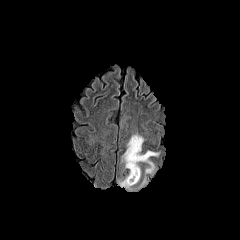
FLAIR MR.
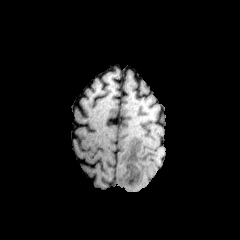
T1-weighted MRI.
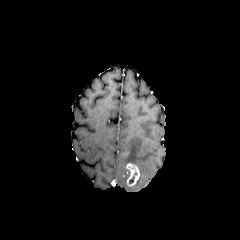
Same slice, post-contrast T1-weighted magnetic resonance.
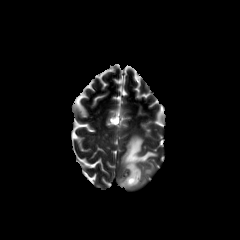
T2-weighted magnetic resonance of the same slice.
240x240.
Edema: bounding box <box>122,135,157,164</box>, <box>146,163,156,174</box>, <box>117,176,147,191</box>.
Enhancing tumor: bounding box <box>126,163,140,186</box>.